CT; Field of view 400 mm wide, 0.80 mm slice spacing

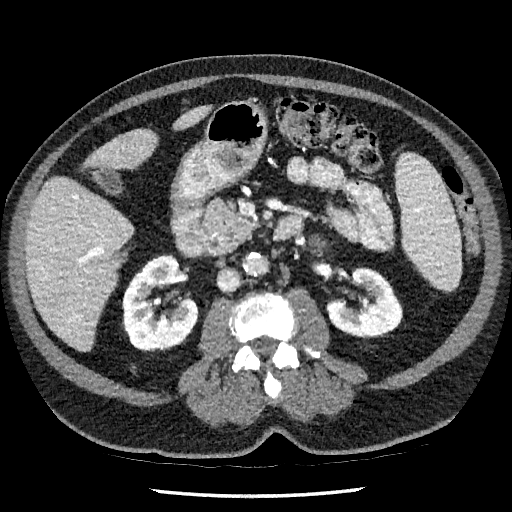

kidney: [327, 269, 401, 335], [123, 256, 197, 349] | liver: [175, 107, 208, 128], [86, 129, 156, 167], [26, 177, 132, 349] | hepatic lesion: [112, 251, 122, 260]